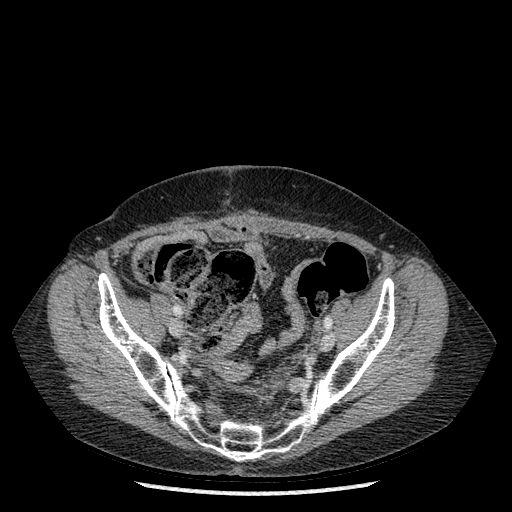

CT image
The bone lies within [97,273,394,461].